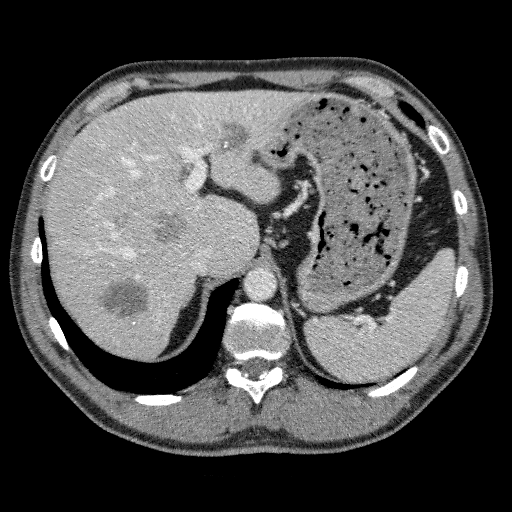

CT scan slice | 512x512 px
Liver — box=[45, 89, 309, 359].
Focal liver lesion — box=[96, 278, 152, 318]; box=[148, 210, 190, 245]; box=[114, 211, 132, 228]; box=[246, 160, 258, 170]; box=[168, 271, 179, 281]; box=[212, 120, 251, 158].